Field of view 496x496 mm. CT. 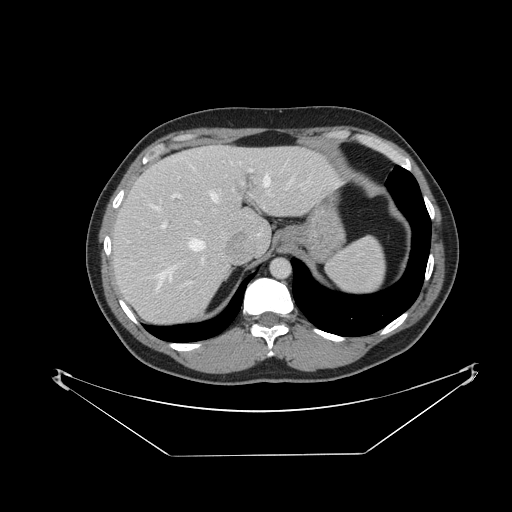

The spleen is at (left=326, top=238, right=384, bottom=293).